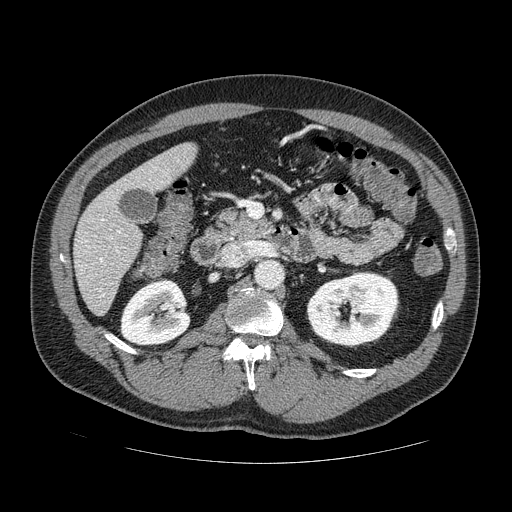 CT image, Abdomen
pancreas: x1=216 y1=209 x2=274 y2=242